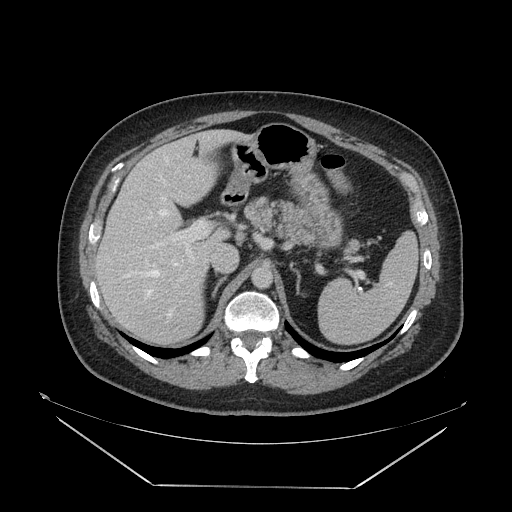 Computed tomography, Abdomen

<segmentation>
  <pancreas>247:198:314:241</pancreas>
</segmentation>